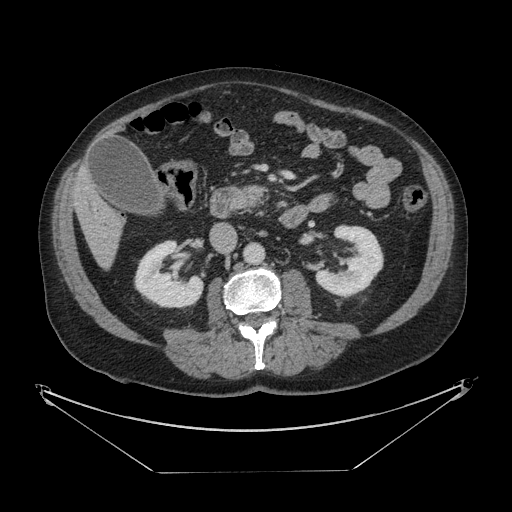

CT slice
<segmentation>
  <pancreas>(left=247, top=186, right=261, bottom=203)</pancreas>
</segmentation>